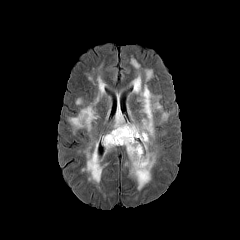
FLAIR magnetic resonance.
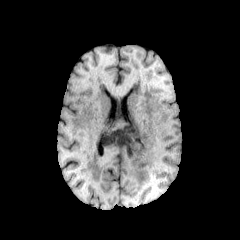
Same slice, T1-weighted MR image.
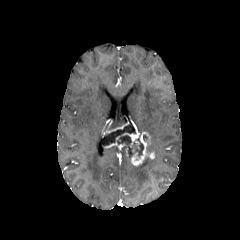
Post-contrast T1-weighted MR.
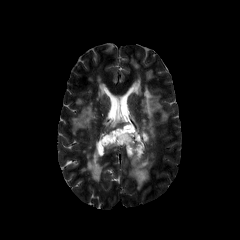
T2-weighted MRI of the same slice.
Head. Image size 240x240.
Enhancing tumor: bounding box (122, 125, 154, 166).
Non-enhancing tumor core: bounding box (101, 125, 143, 160).
Edema: bounding box (130, 59, 139, 69), (69, 75, 106, 135), (161, 111, 168, 122), (113, 110, 124, 128), (144, 70, 152, 81), (81, 141, 106, 184), (131, 72, 162, 140), (129, 150, 157, 190).